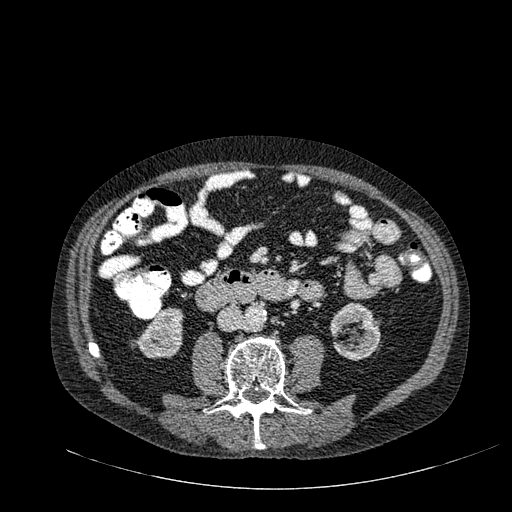 CT | 512x512

* kidney: (left=330, top=303, right=380, bottom=360), (left=135, top=307, right=183, bottom=358)